Field of view 240x240 mm
FLAIR MR.
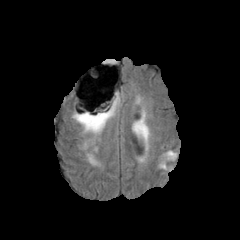
T1-weighted MR.
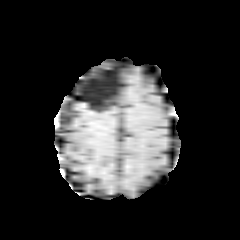
Post-contrast T1-weighted MRI.
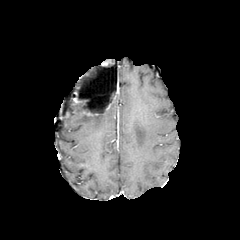
T2-weighted MRI.
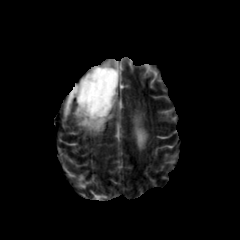
edema:
  - 132,113,149,147
  - 72,104,118,136
  - 164,150,171,159
non-enhancing_tumor_core:
  - 82,91,120,117